Slice 431/565 | Field of view 335x335 mm | Computed tomography | Thorax | 512x512 px

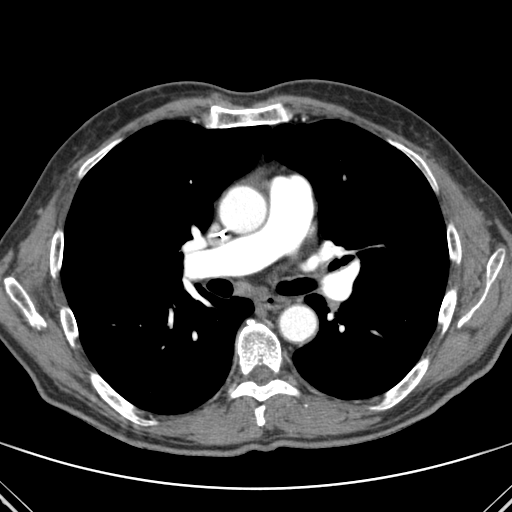
15 bone regions are bounded by region(50, 230, 63, 277); region(227, 269, 245, 275); region(4, 277, 46, 327); region(79, 140, 117, 175); region(188, 266, 202, 277); region(371, 358, 428, 409); region(228, 319, 298, 425); region(91, 373, 155, 425); region(447, 224, 461, 263); region(438, 289, 456, 332); region(185, 281, 199, 299); region(458, 253, 503, 327); region(391, 141, 435, 184); region(60, 307, 77, 345); region(207, 103, 287, 127). The lung appears at region(61, 120, 448, 414).